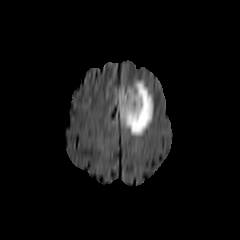
FLAIR magnetic resonance.
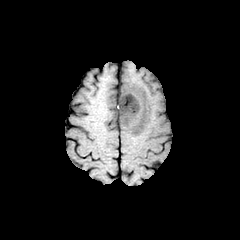
T1-weighted MR image.
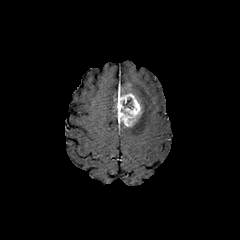
Post-contrast T1-weighted MR of the same slice.
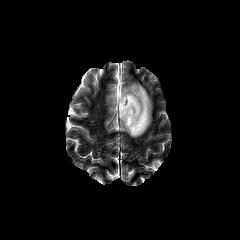
T2-weighted MR image.
Head
The edema is at [118, 80, 153, 136]. The enhancing tumor is located at [114, 86, 142, 127].